Abdomen; Image width 383 mm; Computed tomography
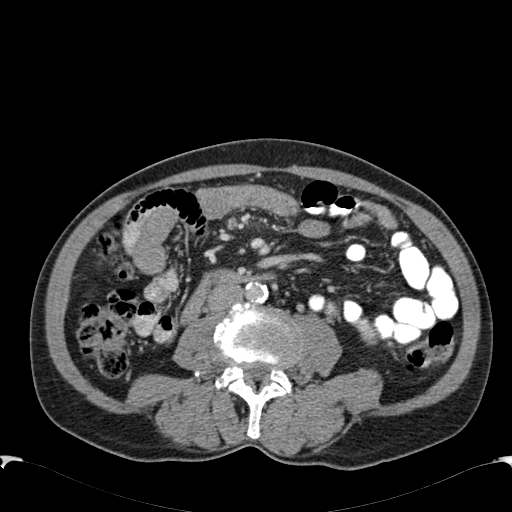 Kidney at rect(353, 317, 381, 344).